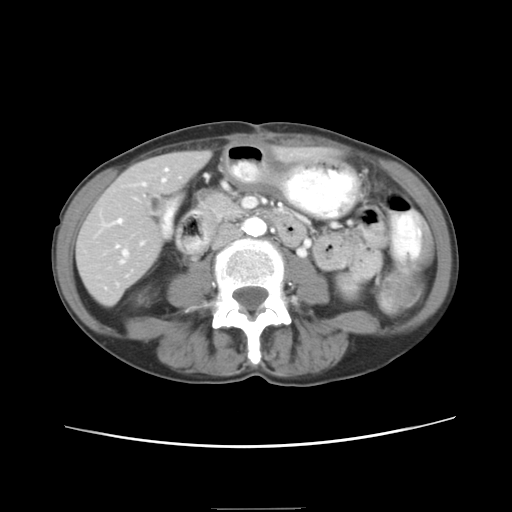 512x512 px | Liver | CT image
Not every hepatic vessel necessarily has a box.
<segmentation>
  <hepatic_vessel>{"x1": 142, "y1": 182, "x2": 144, "y2": 185}, {"x1": 122, "y1": 250, "x2": 127, "y2": 255}, {"x1": 162, "y1": 178, "x2": 165, "y2": 181}, {"x1": 120, "y1": 260, "x2": 123, "y2": 262}, {"x1": 110, "y1": 218, "x2": 121, "y2": 224}, {"x1": 140, "y1": 241, "x2": 143, "y2": 244}</hepatic_vessel>
</segmentation>